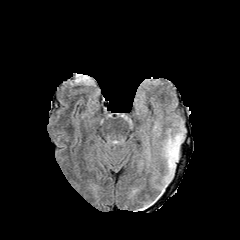
FLAIR magnetic resonance.
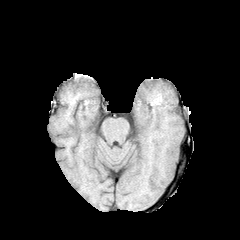
T1-weighted magnetic resonance.
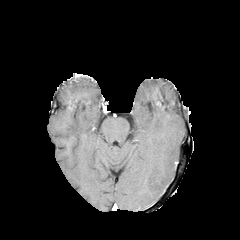
Post-contrast T1-weighted MR image.
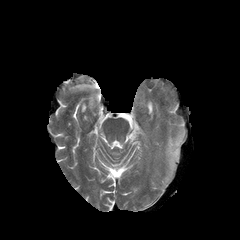
Same slice, T2-weighted MR image.
The edema lies within l=167, t=137, r=180, b=168.